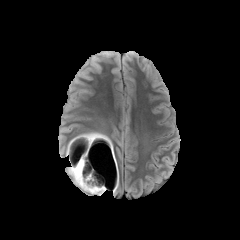
FLAIR MRI.
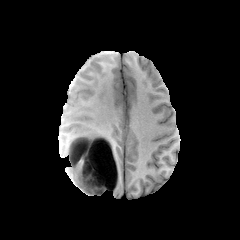
T1-weighted magnetic resonance.
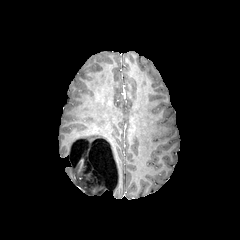
Post-contrast T1-weighted MR.
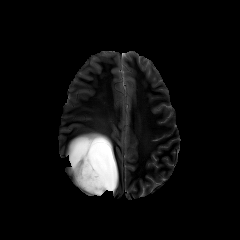
T2-weighted MR image of the same slice.
Non-enhancing tumor core at bbox=[69, 136, 111, 193].
Edema at bbox=[68, 162, 100, 194]; bbox=[98, 145, 112, 158]; bbox=[77, 132, 109, 142].